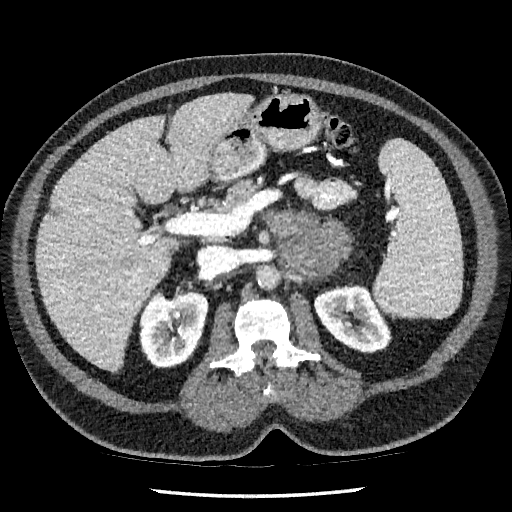
CT slice
Segmented structures:
* kidney: 140,293,207,366; 315,287,389,351
* liver: 37,94,251,370
* liver lesion: 125,259,133,269